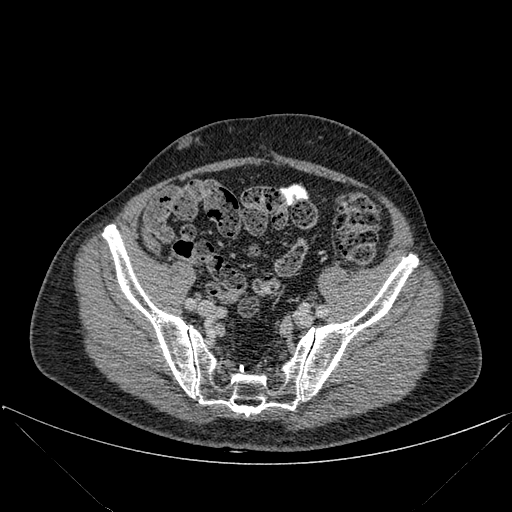

512x512 px; CT image
bone: region(102, 224, 418, 416)